CT scan slice, Image width 432 mm 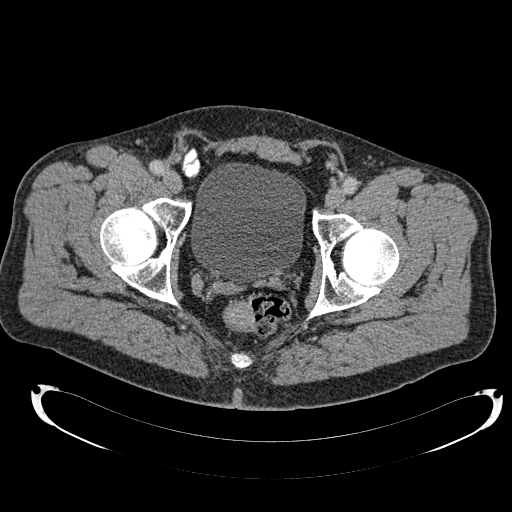 urinary_bladder:
  - x1=191 y1=162 x2=305 y2=282